CT. Abdomen. Field of view 330 mm wide, 5.00 mm slice spacing. 512x512 px.
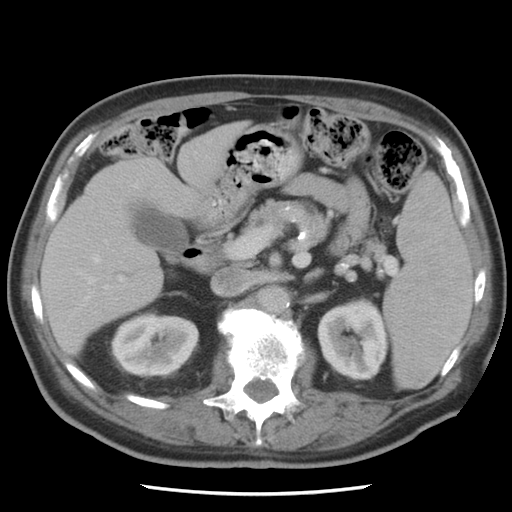

pancreas:
  - <bbox>244, 199, 330, 248</bbox>